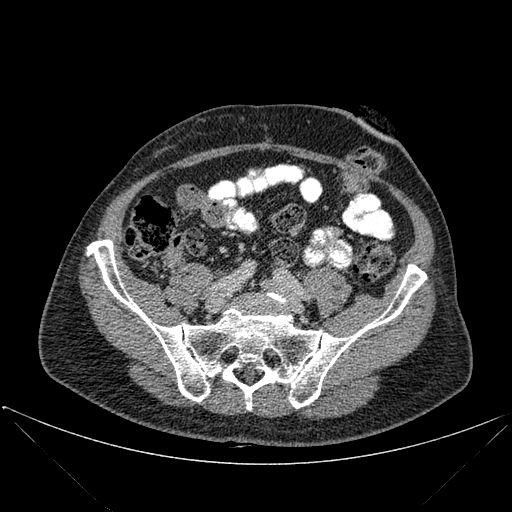 CT image | 512x512

The bone is located at [x1=87, y1=240, x2=426, y2=410].